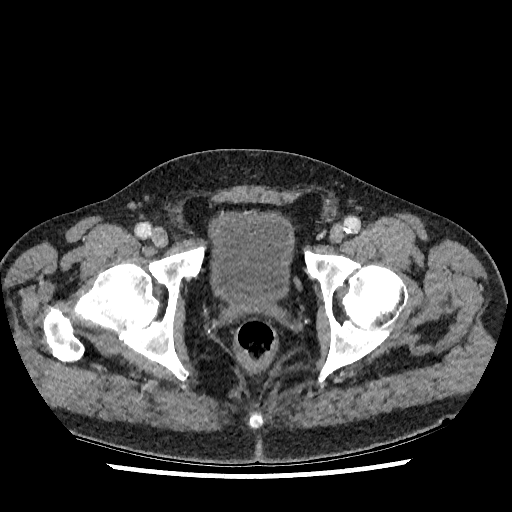
CT slice; Lower abdomen

{
  "urinary_bladder": [
    "(208, 210, 294, 309)"
  ]
}